Brain
FLAIR MR image.
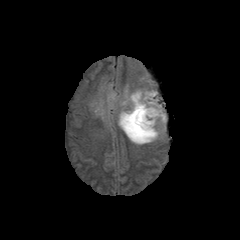
T1-weighted MRI.
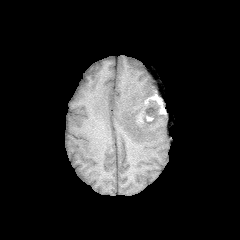
Post-contrast T1-weighted MR.
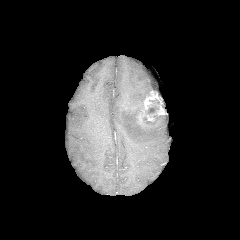
T2-weighted magnetic resonance.
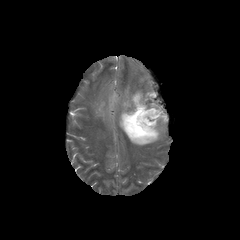
Findings:
* edema: (108,88,167,145)
* enhancing tumor: (138,91,156,124), (152,104,164,115)
* non-enhancing tumor core: (126,96,158,135)